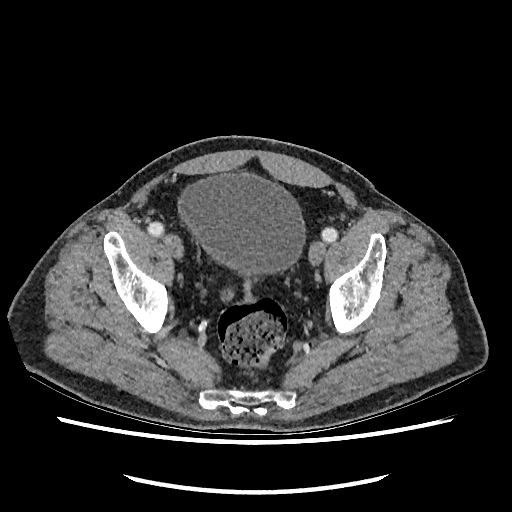

Computed tomography; Lower abdomen
<segmentation>
  <urinary_bladder>x1=180, y1=172, x2=305, y2=278</urinary_bladder>
</segmentation>